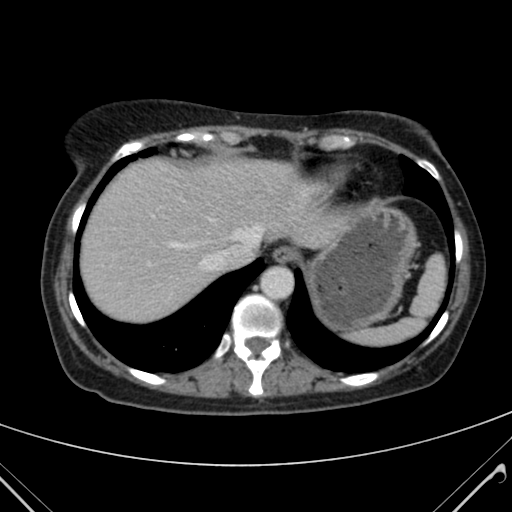 CT scan slice.
Liver — [x1=79, y1=156, x2=344, y2=321].